Image size 512x512 | CT scan slice | Slice 36 of 113
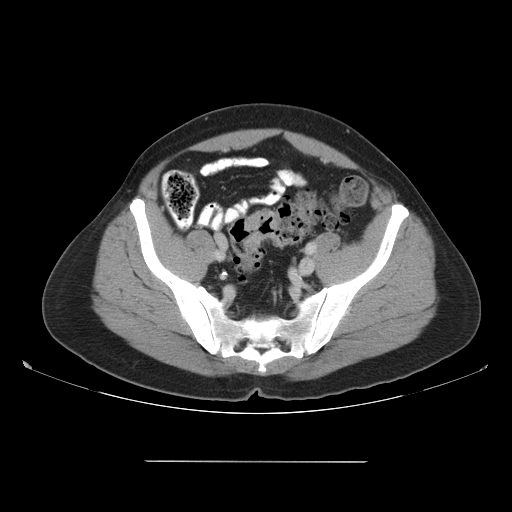

2 colon tumor regions are bounded by 242,232,284,253; 244,209,279,231.